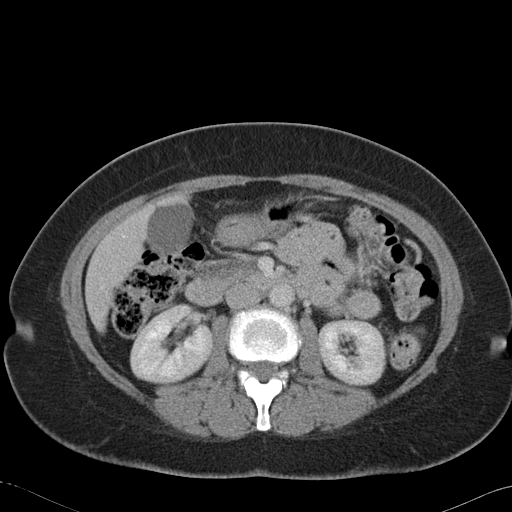
Computed tomography
pancreatic_tumor:
  - (358,233,381,274)
pancreas:
  - (355,254,367,275)
  - (200,260,256,289)